Field of view 240 mm wide, 1.00 mm slice spacing; Slice 51 of 155
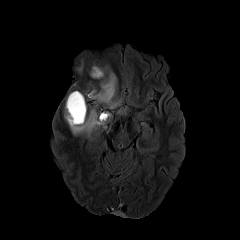
FLAIR MR.
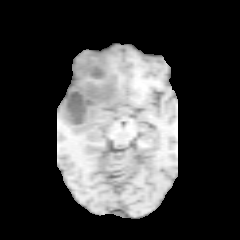
T1-weighted MR of the same slice.
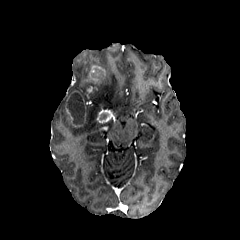
Post-contrast T1-weighted MR image of the same slice.
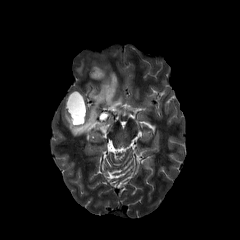
Same slice, T2-weighted MR image.
4 enhancing tumor regions appear at 81 94 86 122, 65 104 73 124, 96 109 112 122, 91 66 102 77. 2 edema regions are bounded by 87 66 122 108, 64 108 106 138. The non-enhancing tumor core appears at 65 92 84 123.